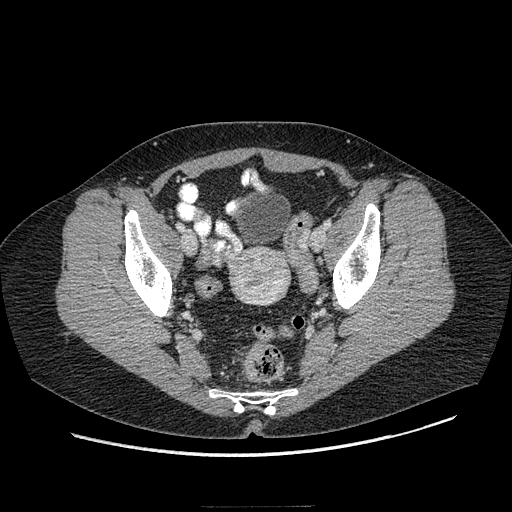

Computed tomography
The colon tumor is bounded by box=[246, 345, 264, 381].